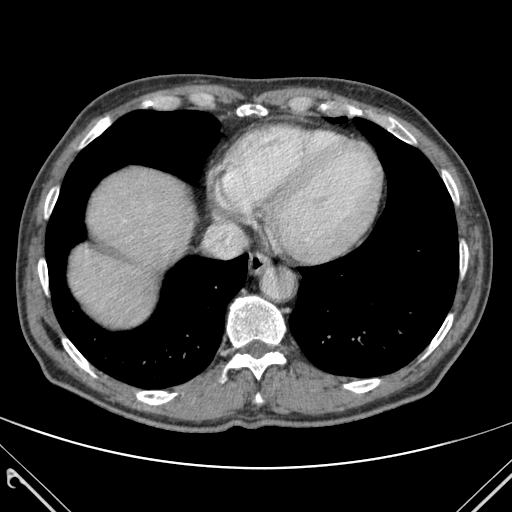

512x512 | Computed tomography | Abdomen

* bone: (x1=137, y1=391, x2=176, y2=404), (x1=443, y1=171, x2=458, y2=201), (x1=425, y1=315, x2=452, y2=355), (x1=38, y1=259, x2=47, y2=294), (x1=460, y1=242, x2=468, y2=274), (x1=237, y1=104, x2=266, y2=115), (x1=344, y1=379, x2=379, y2=392), (x1=227, y1=296, x2=284, y2=347), (x1=224, y1=352, x2=285, y2=378), (x1=373, y1=114, x2=415, y2=142), (x1=45, y1=186, x2=58, y2=217), (x1=62, y1=339, x2=94, y2=376), (x1=81, y1=117, x2=109, y2=145)
* liver: (x1=70, y1=168, x2=193, y2=327)
* lung: (x1=329, y1=117, x2=344, y2=122), (x1=45, y1=110, x2=247, y2=388), (x1=289, y1=118, x2=458, y2=376)